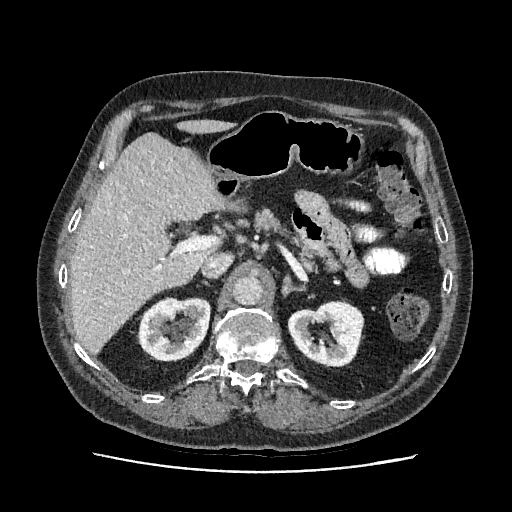

CT scan slice; Image size 512x512

{"kidney": ["bbox=[139, 299, 209, 360]", "bbox=[289, 302, 362, 365]"], "liver": ["bbox=[71, 133, 229, 353]", "bbox=[176, 120, 234, 132]"]}